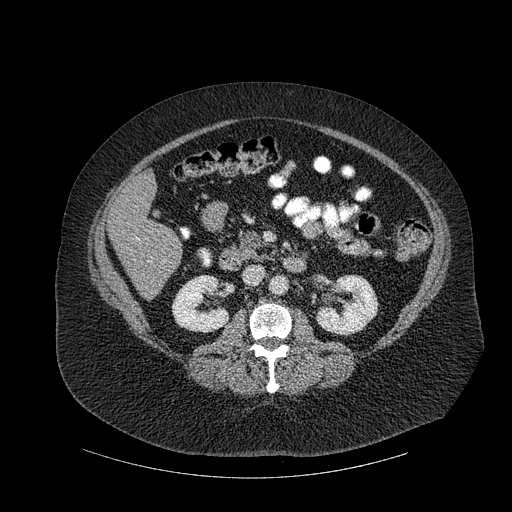
512x512; Liver; CT scan slice
Annotated regions:
• liver: [x1=108, y1=174, x2=183, y2=296]
• kidney: [x1=317, y1=275, x2=377, y2=334], [x1=172, y1=275, x2=228, y2=331]
• bone: [x1=250, y1=304, x2=291, y2=339], [x1=250, y1=344, x2=288, y2=392], [x1=358, y1=188, x2=368, y2=198]